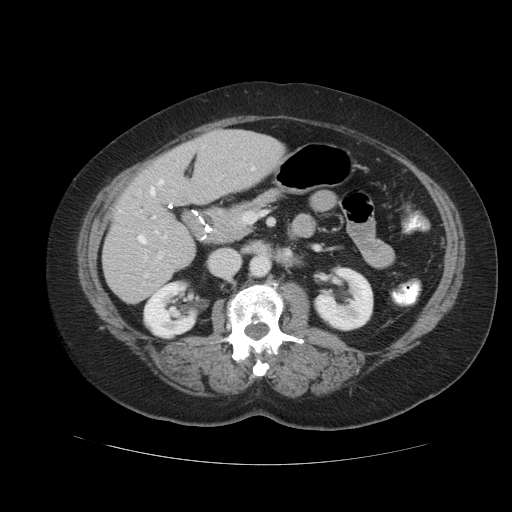

CT slice | Image size 512x512 | Liver

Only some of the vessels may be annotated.
5 hepatic vessel regions appear at (158, 180, 162, 184), (138, 235, 145, 242), (252, 167, 254, 169), (150, 187, 154, 194), (156, 231, 157, 232).